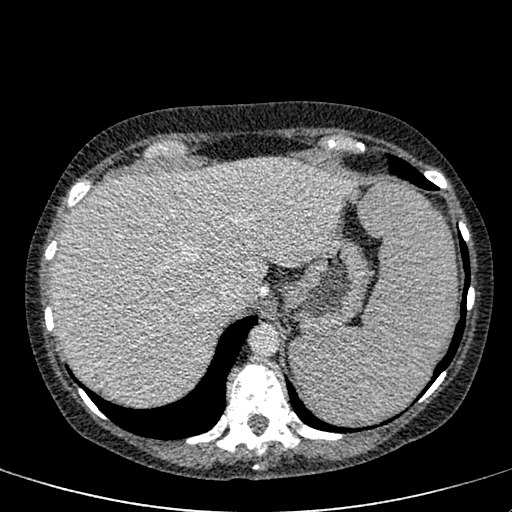 512x512 px; CT scan slice
{"liver": ["left=54, top=159, right=354, bottom=404"]}